CT slice | Liver
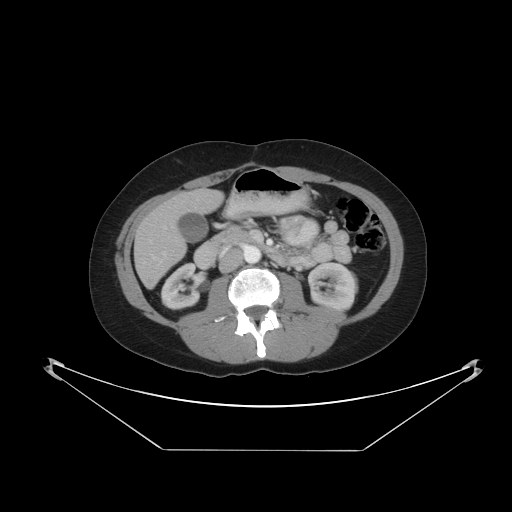
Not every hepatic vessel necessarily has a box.
<segmentation>
  <hepatic_vessel>box=[159, 260, 161, 262]; box=[171, 226, 172, 227]; box=[163, 226, 165, 228]; box=[162, 252, 165, 256]; box=[151, 255, 155, 258]</hepatic_vessel>
</segmentation>